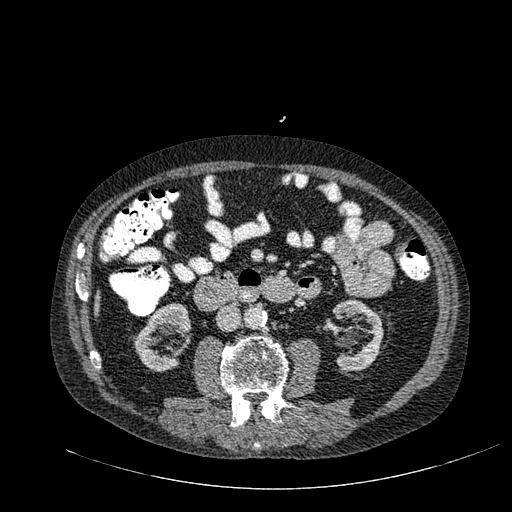

512x512 px; CT scan slice; Abdomen

kidney:
  - 133:303:191:371
  - 323:301:383:375
liver:
  - 93:296:99:315